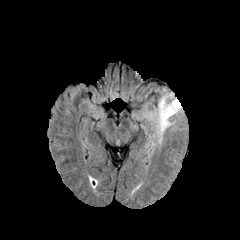
FLAIR magnetic resonance.
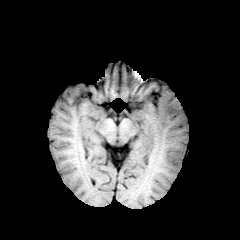
T1-weighted magnetic resonance of the same slice.
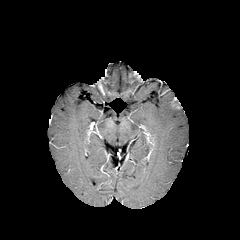
Same slice, post-contrast T1-weighted MRI.
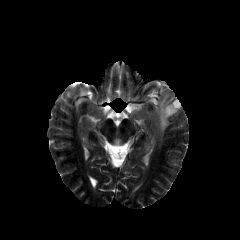
T2-weighted MR image of the same slice.
240x240
The edema is bounded by 133, 88, 183, 141. The enhancing tumor is at 170, 96, 182, 109.